Computed tomography, Slice index 39 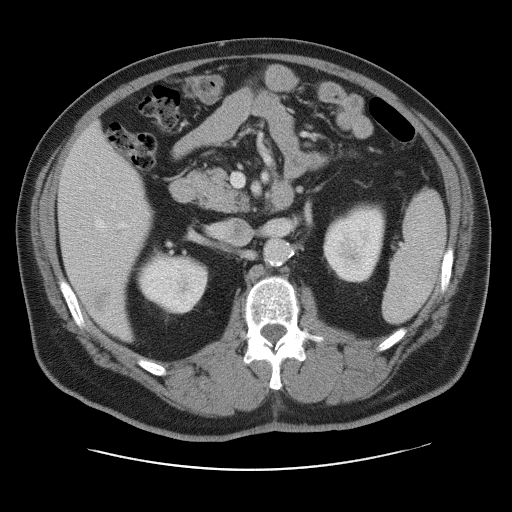 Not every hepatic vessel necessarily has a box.
4 hepatic vessel regions are located at (x1=118, y1=223, x2=129, y2=227), (x1=232, y1=174, x2=243, y2=186), (x1=89, y1=184, x2=94, y2=187), (x1=95, y1=219, x2=105, y2=228). The liver tumor appears at (x1=84, y1=282, x2=115, y2=310).